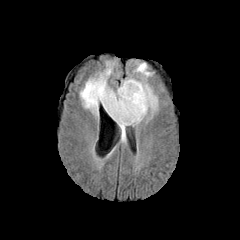
FLAIR MR image.
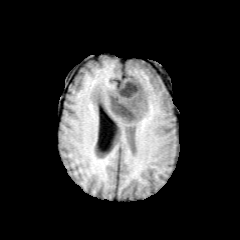
T1-weighted MR image.
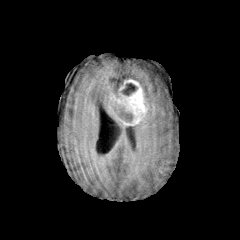
Post-contrast T1-weighted magnetic resonance.
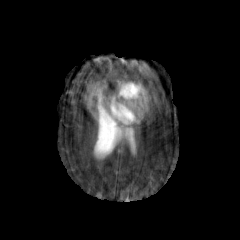
T2-weighted MR image of the same slice.
240x240 px
Findings:
* edema: region(125, 60, 158, 115); region(79, 60, 131, 143)
* non-enhancing tumor core: region(121, 83, 137, 96); region(118, 108, 132, 122)
* enhancing tumor: region(108, 79, 148, 123)